512x512 px. Computed tomography. 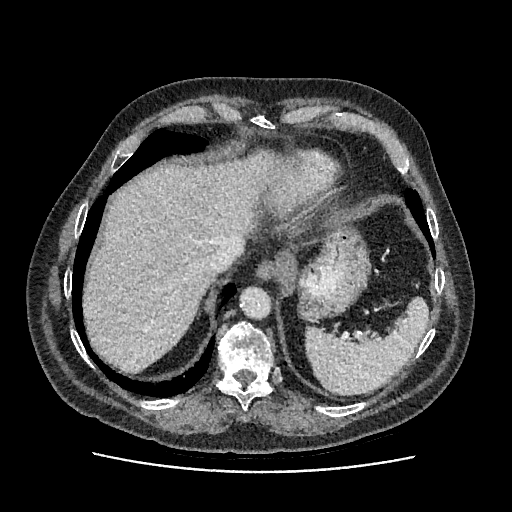
<segmentation>
  <liver>l=83, t=153, r=285, b=372</liver>
</segmentation>